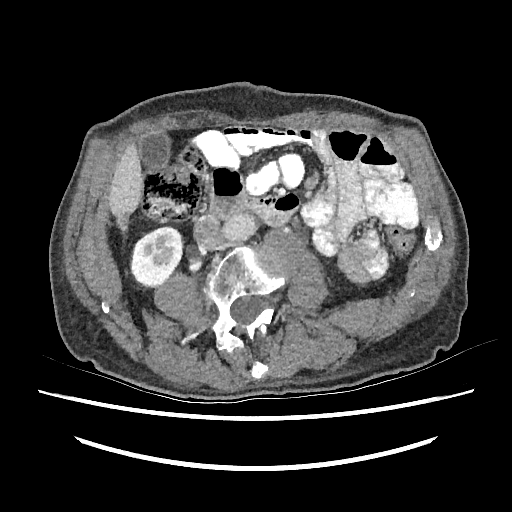 Liver. CT slice. The kidney appears at box(132, 227, 181, 285). The liver is at box(108, 144, 141, 229). The liver lesion is at box(120, 211, 129, 229).